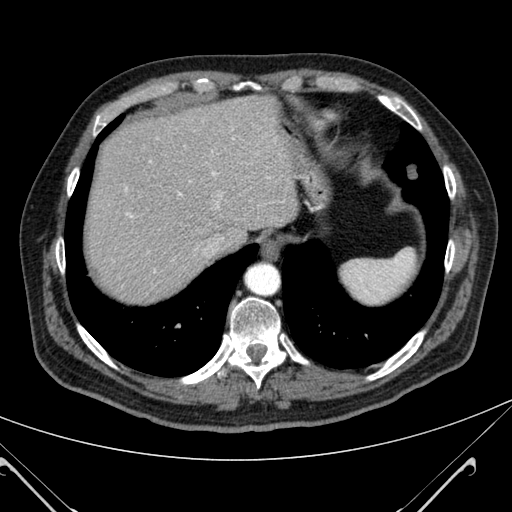 CT slice
{
  "liver": [
    "box=[85, 95, 299, 304]"
  ]
}